Image width 240 mm. Head.
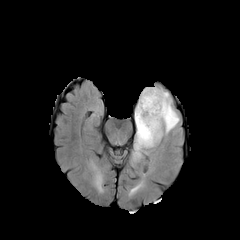
FLAIR magnetic resonance.
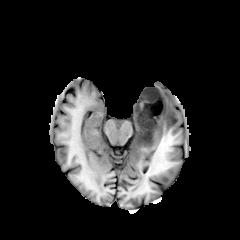
T1-weighted magnetic resonance of the same slice.
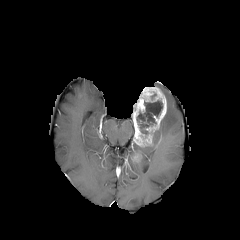
Post-contrast T1-weighted MRI of the same slice.
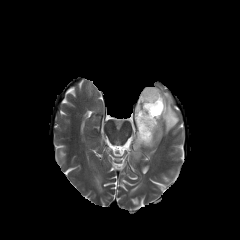
T2-weighted MR.
Enhancing tumor: [134, 87, 166, 146].
Edema: [145, 87, 179, 148], [134, 142, 144, 152].
Non-enhancing tumor core: [136, 100, 162, 134].